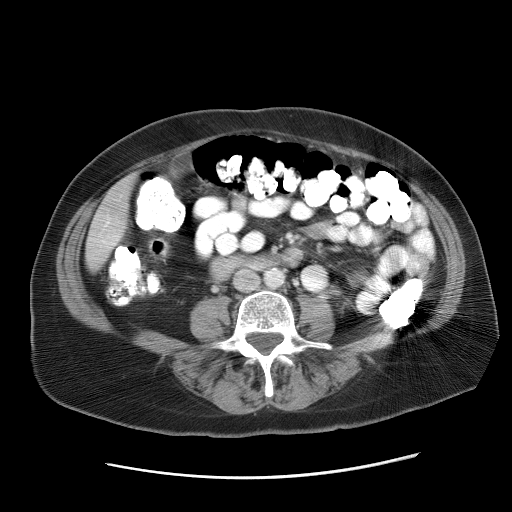
CT slice, Abdomen
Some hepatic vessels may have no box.
* hepatic vessel: x1=108 y1=243 x2=112 y2=244